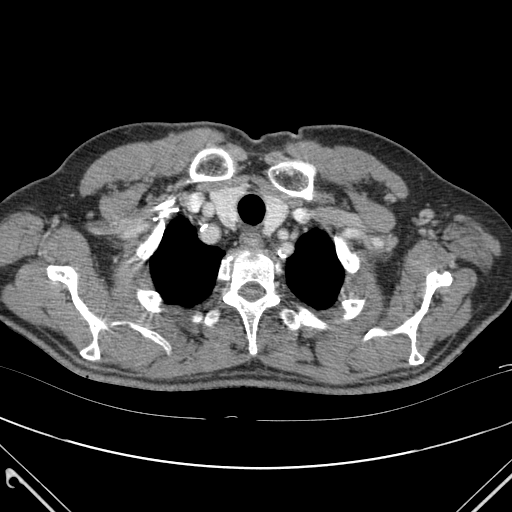
Chest; CT slice
lung: x1=150 y1=216 x2=224 y2=306, x1=286 y1=229 x2=343 y2=308 | bone: x1=335 y1=237 x2=358 y2=272, x1=138 y1=290 x2=160 y2=311, x1=138 y1=200 x2=178 y2=259, x1=394 y1=271 x2=451 y2=364, x1=47 y1=266 x2=104 y2=359, x1=205 y1=314 x2=216 y2=325, x1=282 y1=309 x2=325 y2=329, x1=190 y1=148 x2=233 y2=181, x1=274 y1=163 x2=313 y2=199, x1=218 y1=251 x2=279 y2=353, x1=364 y1=328 x2=385 y2=339, x1=132 y1=324 x2=162 y2=344, x1=342 y1=299 x2=363 y2=318